FLAIR MR.
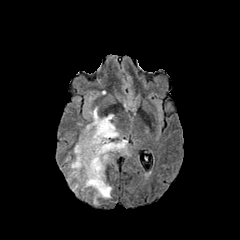
T1-weighted MRI.
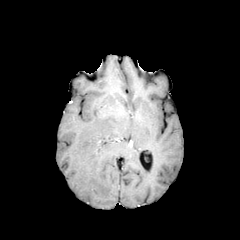
Post-contrast T1-weighted MR image.
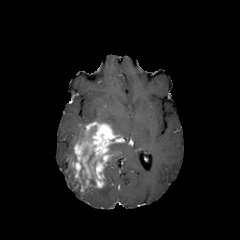
T2-weighted MR.
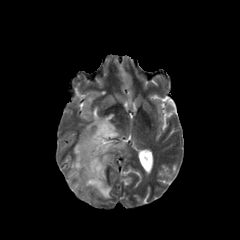
240x240 px
edema:
  - {"x1": 70, "y1": 183, "x2": 80, "y2": 194}
  - {"x1": 85, "y1": 106, "x2": 119, "y2": 133}
  - {"x1": 110, "y1": 139, "x2": 130, "y2": 155}
  - {"x1": 84, "y1": 176, "x2": 112, "y2": 204}
  - {"x1": 66, "y1": 161, "x2": 74, "y2": 183}
enhancing_tumor:
  - {"x1": 71, "y1": 121, "x2": 125, "y2": 191}
non-enhancing_tumor_core:
  - {"x1": 79, "y1": 165, "x2": 86, "y2": 186}